Image size 240x240; Slice 118/155
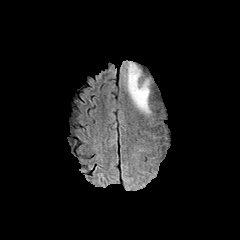
FLAIR MR image.
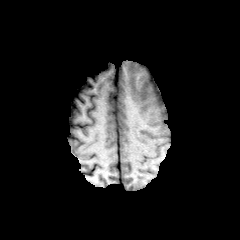
T1-weighted MR image of the same slice.
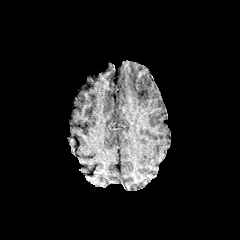
Post-contrast T1-weighted MR of the same slice.
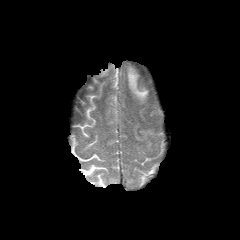
T2-weighted MR image of the same slice.
edema:
  - box(128, 64, 149, 109)